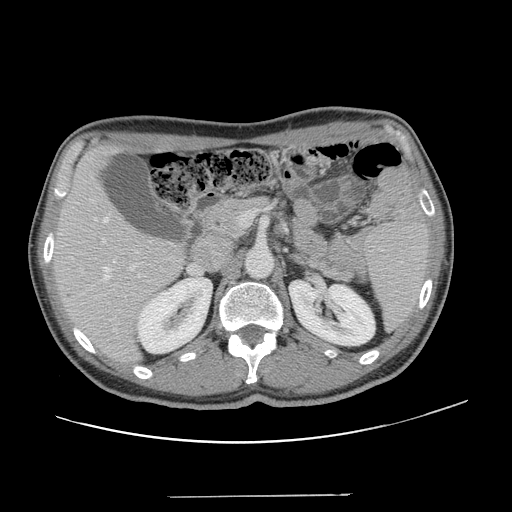

CT scan slice; Image size 512x512

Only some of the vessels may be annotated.
6 hepatic vessel regions appear at [130,264,135,270], [103,217,108,222], [138,275,140,277], [103,267,109,280], [102,239,105,241], [113,260,115,262].